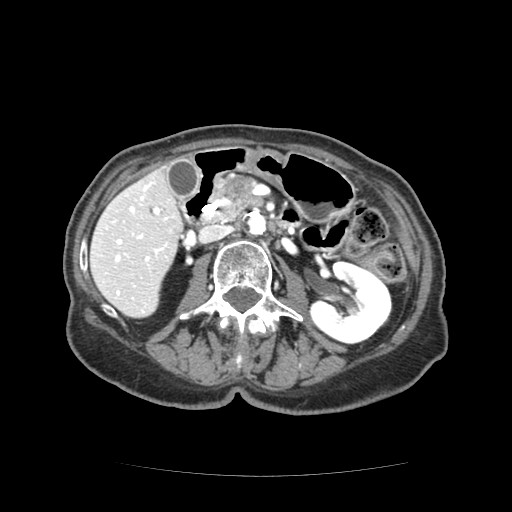 CT
The pancreatic tumor is bounded by (x1=223, y1=177, x2=261, y2=205). The pancreas is at (x1=215, y1=176, x2=262, y2=216).